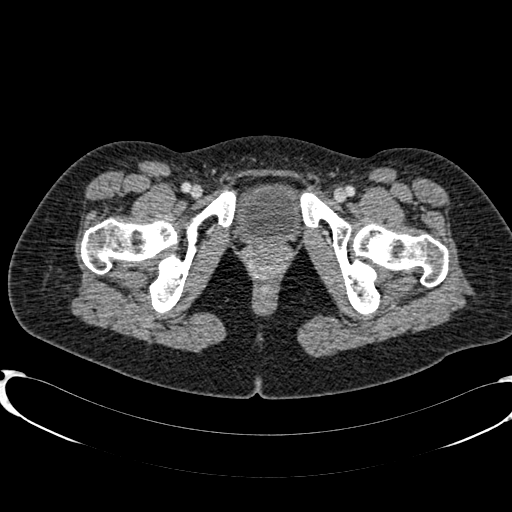

CT slice | Image size 512x512 | Lower abdomen

The urinary bladder is bounded by 231, 182, 305, 245.